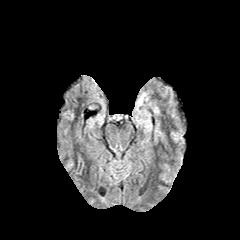
FLAIR magnetic resonance.
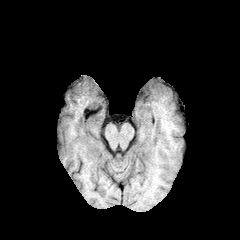
Same slice, T1-weighted MRI.
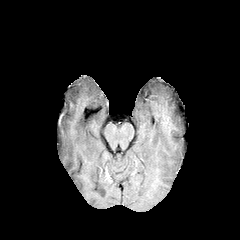
Post-contrast T1-weighted MR of the same slice.
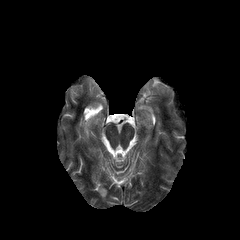
Same slice, T2-weighted MR image.
Head
<segmentation>
  <edema>x1=139 y1=107 x2=151 y2=118, x1=139 y1=93 x2=148 y2=106</edema>
</segmentation>